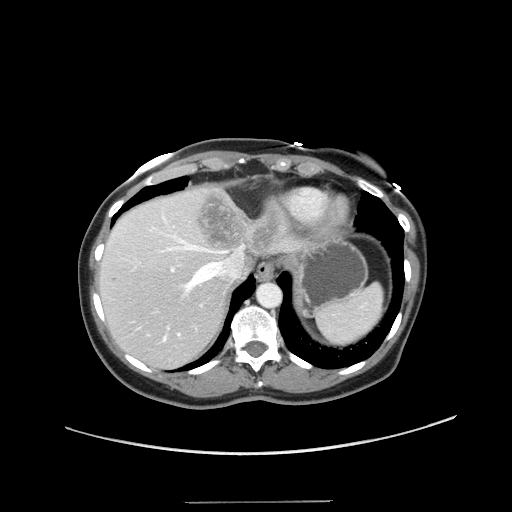

512x512 | CT image
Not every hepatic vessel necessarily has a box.
liver_tumor:
  - [193, 189, 283, 254]
hepatic_vessel:
  - [178, 333, 179, 334]
  - [171, 267, 174, 270]
  - [164, 336, 166, 340]
  - [151, 228, 152, 229]
  - [182, 241, 201, 249]
  - [184, 246, 243, 290]